Brain
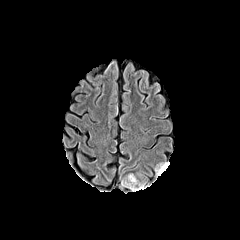
FLAIR magnetic resonance.
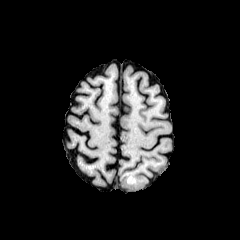
T1-weighted MR image of the same slice.
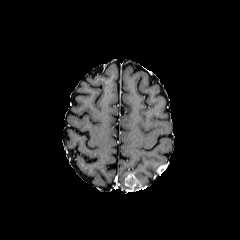
Post-contrast T1-weighted MR of the same slice.
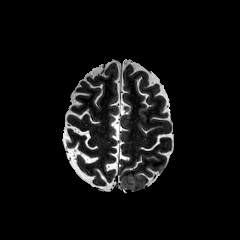
Same slice, T2-weighted MRI.
Annotated regions:
- edema: left=137, top=173, right=149, bottom=185; left=119, top=175, right=128, bottom=189; left=153, top=162, right=167, bottom=179
- enhancing tumor: left=124, top=172, right=146, bottom=189; left=156, top=162, right=169, bottom=175